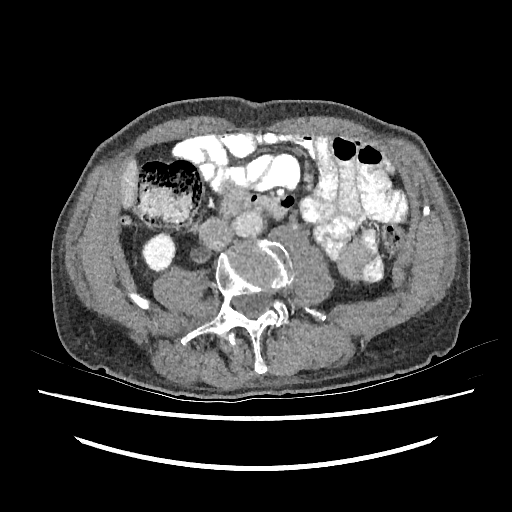 CT | Liver | Image size 512x512
liver: box(122, 160, 136, 207) | kidney: box(143, 234, 174, 270)